512x512; Slice index 209; Abdomen; CT scan slice 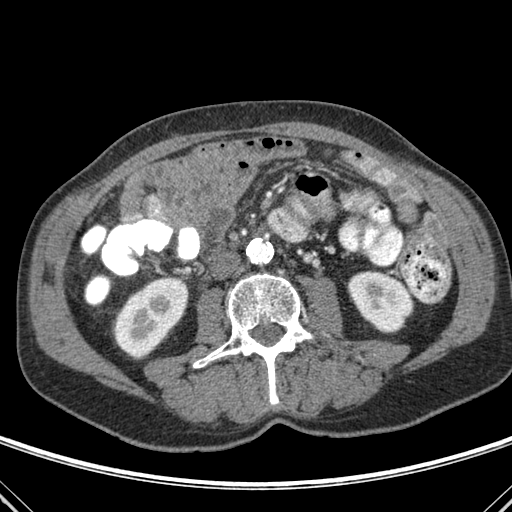 kidney: l=349, t=272, r=410, b=331; l=115, t=278, r=187, b=356 | bone: l=193, t=273, r=312, b=404